Slice 8/34, Hippocampus, MRI 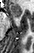

Anterior hippocampus — (10, 4, 21, 17).